240x240. Field of view 240x240 mm. Brain.
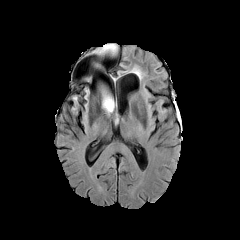
FLAIR MR.
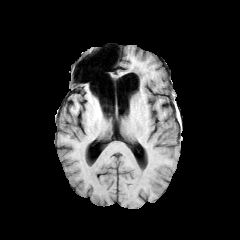
T1-weighted MR image.
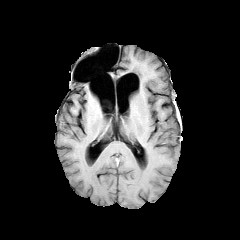
Post-contrast T1-weighted magnetic resonance of the same slice.
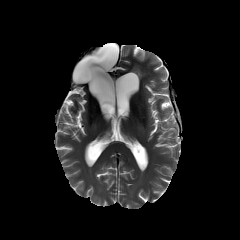
T2-weighted MRI.
Edema = bbox(100, 94, 115, 117); bbox(98, 44, 116, 55).
Non-enhancing tumor core = bbox(102, 92, 111, 109).